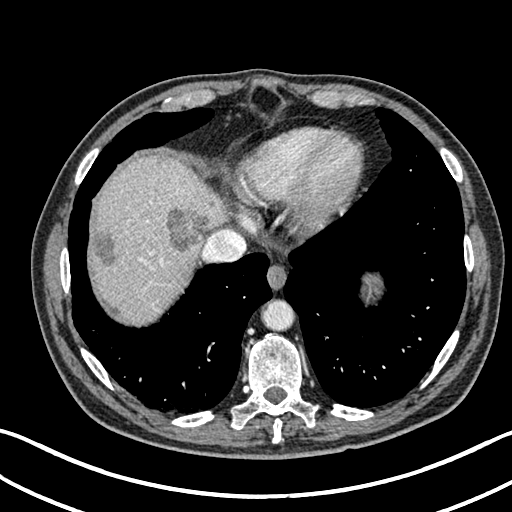 CT scan slice; 512x512

<segmentation>
  <liver>l=92, t=156, r=224, b=320</liver>
  <hepatic_lesion>l=93, t=230, r=115, b=266; l=165, t=209, r=207, b=250</hepatic_lesion>
</segmentation>